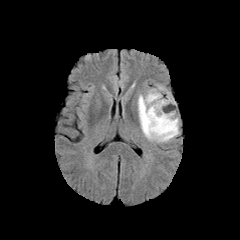
FLAIR MR.
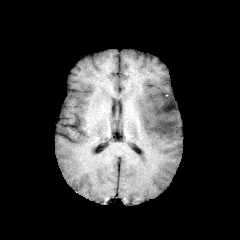
Same slice, T1-weighted magnetic resonance.
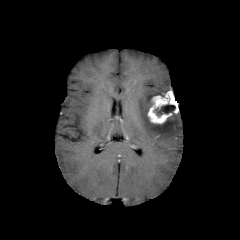
Post-contrast T1-weighted MR image.
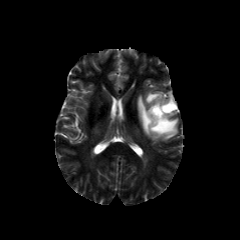
T2-weighted magnetic resonance.
Brain
The edema is located at left=137, top=84, right=179, bottom=142. The non-enhancing tumor core lies within left=155, top=104, right=175, bottom=115. The enhancing tumor is at left=147, top=90, right=178, bottom=124.